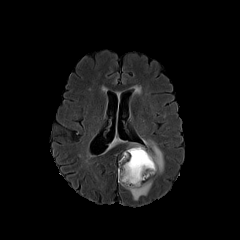
FLAIR MRI.
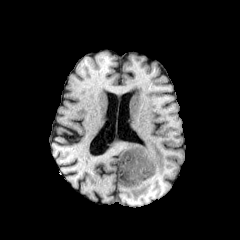
T1-weighted MRI.
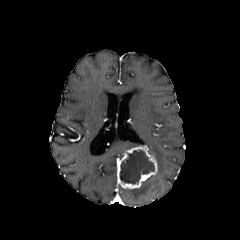
Same slice, post-contrast T1-weighted MRI.
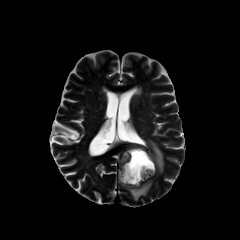
T2-weighted magnetic resonance.
Head
Findings:
* non-enhancing tumor core: box(119, 149, 154, 185)
* edema: box(129, 180, 152, 200); box(143, 140, 163, 173)
* enhancing tumor: box(117, 145, 157, 189)